FLAIR MR image.
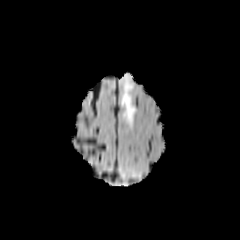
T1-weighted MRI.
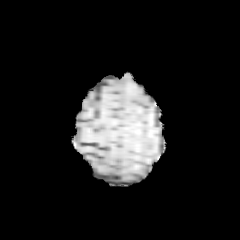
Post-contrast T1-weighted MRI.
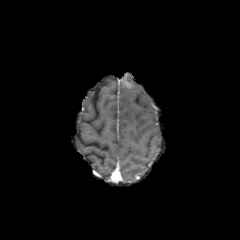
T2-weighted MR.
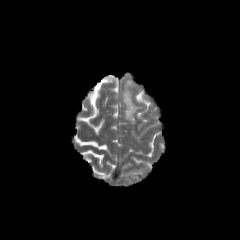
Image size 240x240
- edema: left=121, top=86, right=138, bottom=124
- enhancing tumor: left=122, top=80, right=133, bottom=88